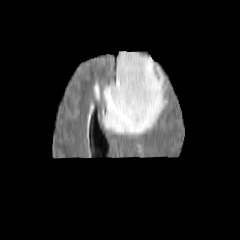
FLAIR MRI.
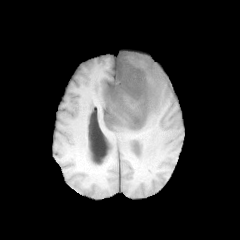
T1-weighted MRI.
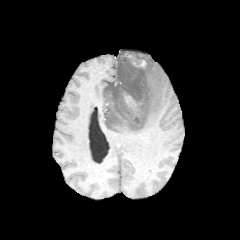
Post-contrast T1-weighted magnetic resonance of the same slice.
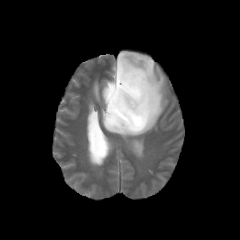
T2-weighted magnetic resonance of the same slice.
Brain. Image size 240x240.
Findings:
• non-enhancing tumor core: 110, 53, 149, 125
• edema: 102, 50, 168, 135
• enhancing tumor: 125, 96, 136, 106